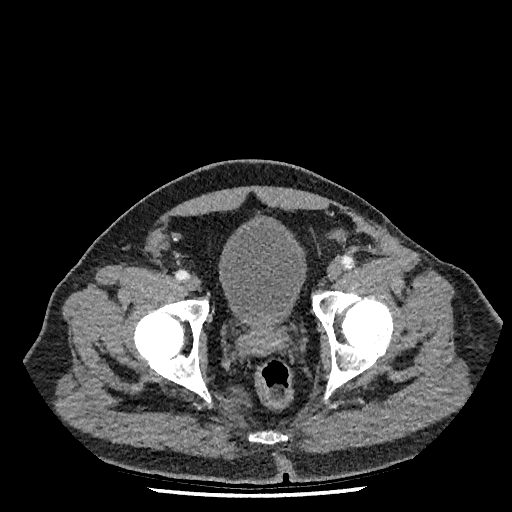 CT scan slice; 512x512

Urinary bladder: bounding box {"x1": 218, "y1": 219, "x2": 307, "y2": 324}.